Slice 21 of 53, 512x512 px, CT image

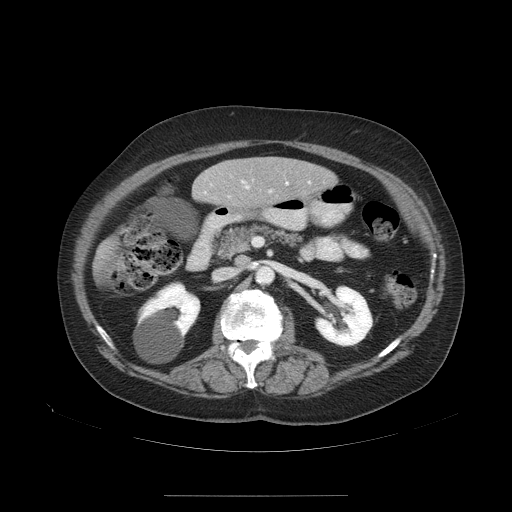
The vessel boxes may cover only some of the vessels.
{"hepatic_vessel": ["box(268, 190, 271, 192)", "box(241, 181, 248, 189)", "box(285, 182, 286, 184)", "box(204, 192, 206, 194)"]}